Image size 512x512 | Computed tomography | Pelvis 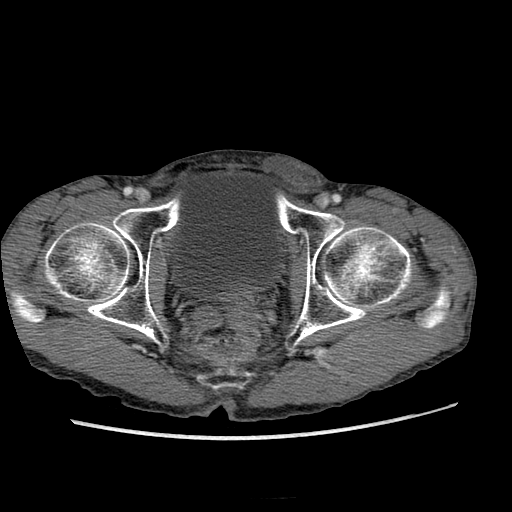 The urinary bladder is at <bbox>169, 169, 285, 290</bbox>.